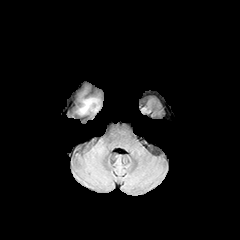
FLAIR MR.
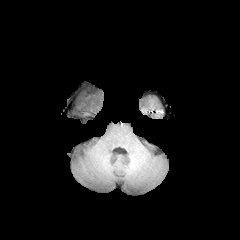
Same slice, T1-weighted magnetic resonance.
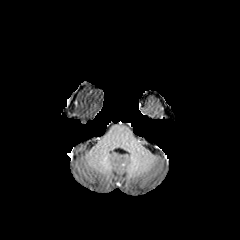
Post-contrast T1-weighted MRI.
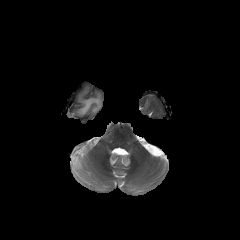
Same slice, T2-weighted magnetic resonance.
Findings:
- edema: 79:98:96:114